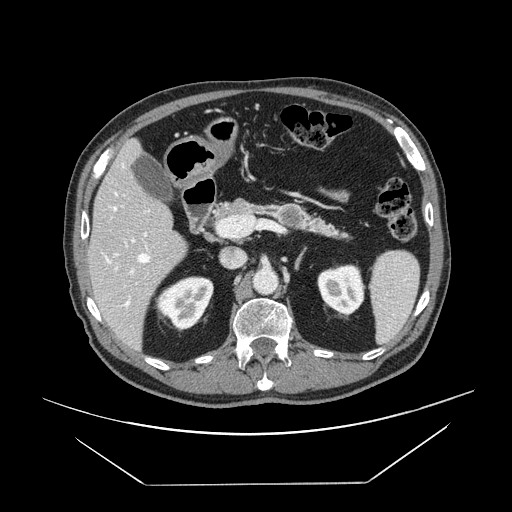

CT image

The pancreas is bounded by [214, 198, 350, 241]. The pancreatic tumor is bounded by [280, 206, 302, 226].